FLAIR MR.
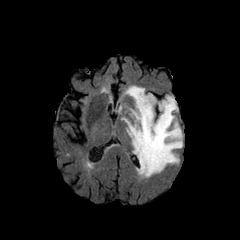
T1-weighted MR.
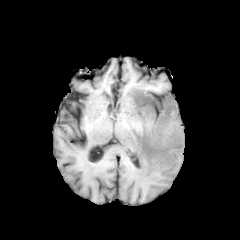
Post-contrast T1-weighted magnetic resonance.
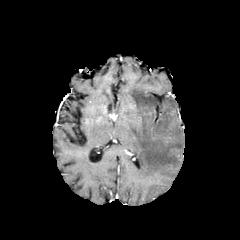
T2-weighted MR.
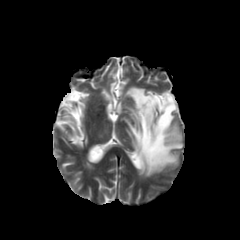
<segmentation>
  <edema>115,85,183,177</edema>
</segmentation>